FLAIR MRI.
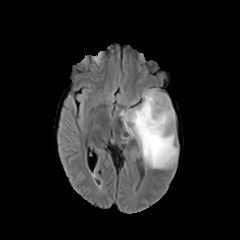
T1-weighted magnetic resonance.
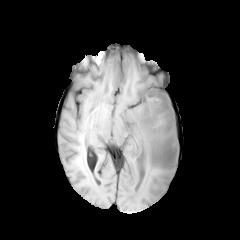
Post-contrast T1-weighted MR image.
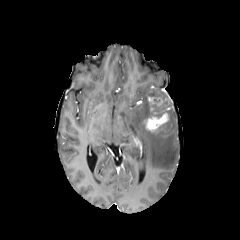
T2-weighted MR image.
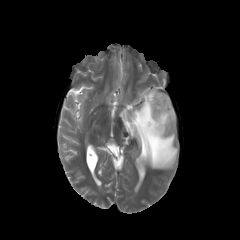
The edema is at region(116, 87, 178, 172). The enhancing tumor is located at region(146, 113, 168, 130). The non-enhancing tumor core is bounded by region(140, 88, 174, 132).